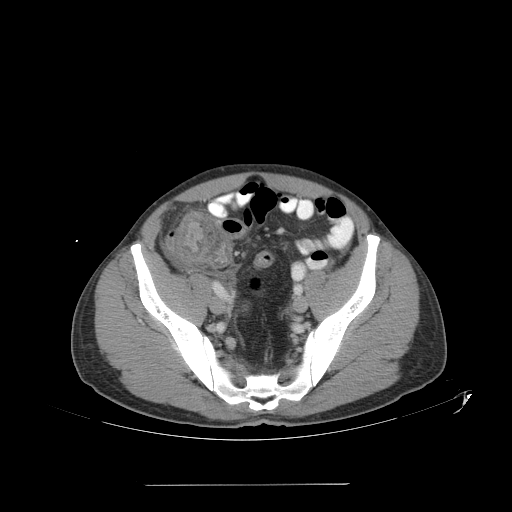 CT image.
Colon tumor = region(174, 210, 230, 267).